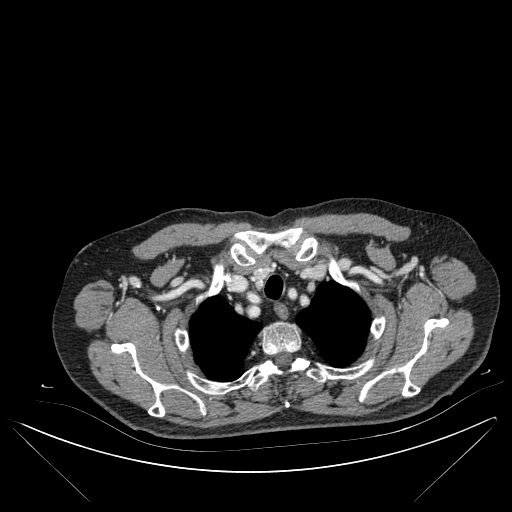
512x512; CT scan slice; Chest
<segmentation>
  <bone>231,228,302,265; 307,360,373,381; 263,326,300,354; 209,264,230,295; 111,343,205,416; 371,317,384,338; 296,237,317,261; 359,318,448,400; 175,329,188,350; 329,259,347,285; 187,358,309,393</bone>
  <lung>265,276,282,299; 190,296,261,381; 296,281,370,366</lung>
</segmentation>